CT slice 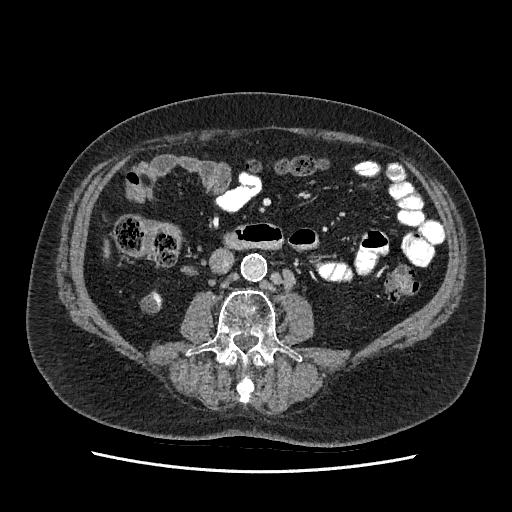 {"liver": ["x1=104, y1=242, x2=108, y2=256"]}